512x512 px, Slice index 153, CT slice 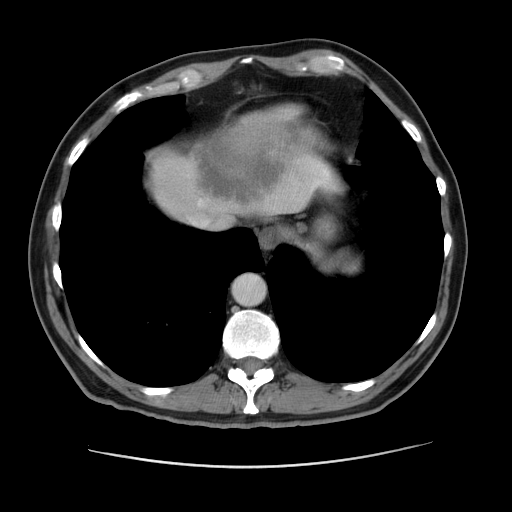 The liver lies within <box>145,108,336,231</box>. The liver lesion is bounded by <box>194,119,310,202</box>.